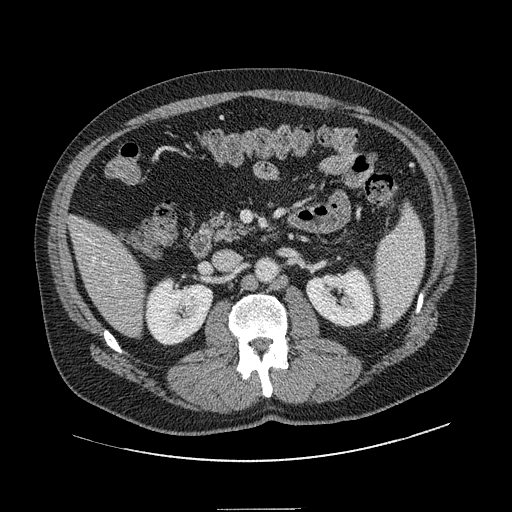

CT slice. 512x512 px.
The pancreas is at 206,215,249,240.